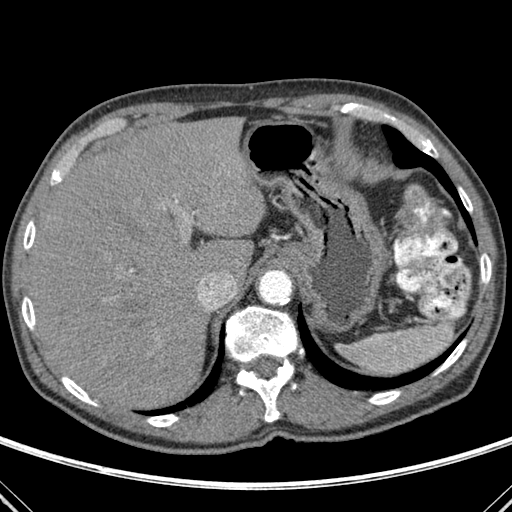

Image size 512x512 | Liver | CT slice
{
  "liver": [
    "region(27, 116, 264, 410)"
  ],
  "bone": [
    "region(435, 340, 466, 374)",
    "region(147, 414, 178, 426)",
    "region(23, 221, 35, 249)",
    "region(459, 187, 472, 211)",
    "region(22, 297, 35, 329)",
    "region(414, 134, 437, 156)",
    "region(369, 391, 400, 404)",
    "region(62, 377, 96, 405)",
    "region(226, 306, 297, 421)",
    "region(480, 254, 491, 283)",
    "region(51, 170, 61, 184)"
  ],
  "lung": [
    "region(382, 125, 475, 243)",
    "region(298, 307, 464, 389)",
    "region(139, 326, 224, 415)"
  ]
}